Slice index 5 | Image size 320x320
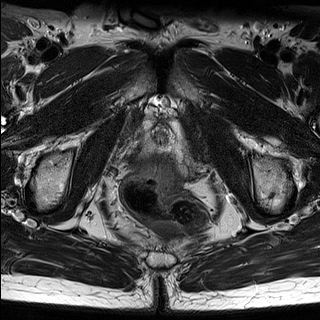
T2-weighted MR image.
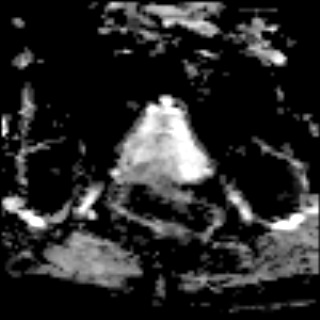
ADC MR.
{
  "prostate_peripheral_zone": [
    "l=123, t=119, r=202, b=182"
  ],
  "prostate_transition_zone": [
    "l=151, t=119, r=173, b=145"
  ]
}